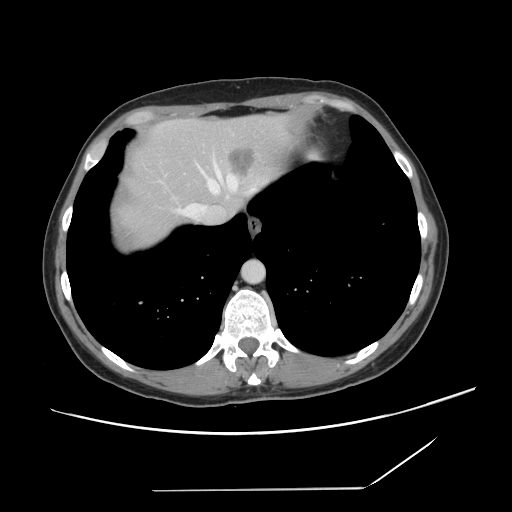

CT. Abdomen.

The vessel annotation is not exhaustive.
hepatic vessel: 226,193,229,197; 224,174,237,189; 196,155,222,193; 159,180,161,182; 176,203,205,216; 248,181,257,191 | liver tumor: 230,151,255,176